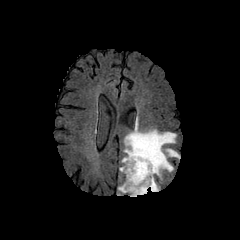
FLAIR MR image.
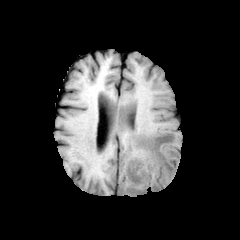
T1-weighted magnetic resonance.
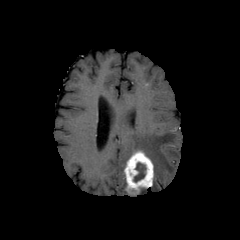
Post-contrast T1-weighted MR image.
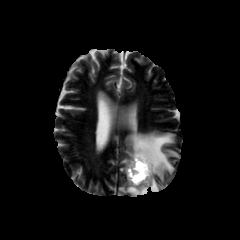
T2-weighted MR of the same slice.
Brain.
Edema: rect(121, 116, 180, 191); rect(118, 182, 126, 195).
Non-enhancing tumor core: rect(134, 163, 144, 181).
Enhancing tumor: rect(123, 149, 154, 196).